CT image; Slice 39/87
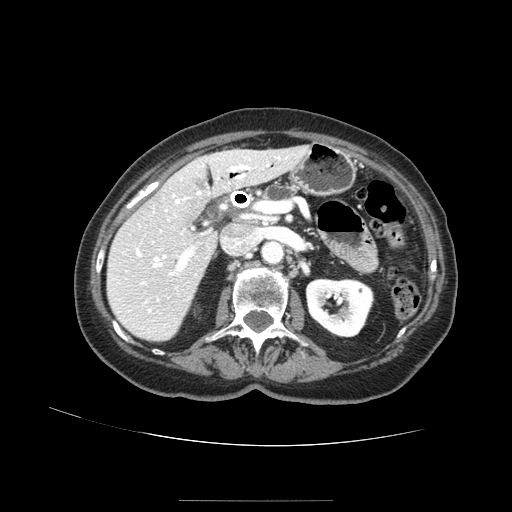 pancreas:
  - <box>266,186,295,200</box>